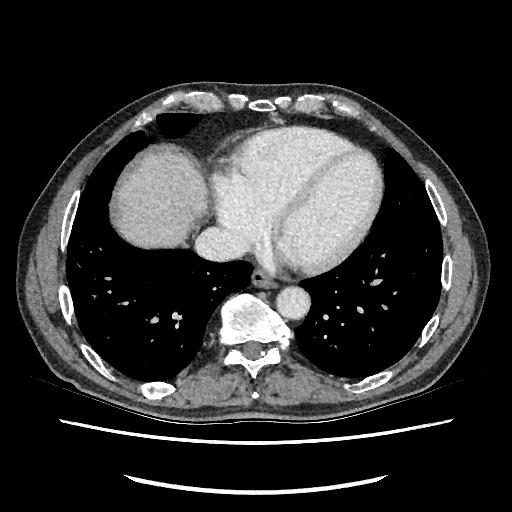
512x512 px. CT scan slice.
liver: (x1=117, y1=153, x2=206, y2=245)